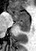 Image size 36x51. MR. Medial temporal lobe.

anterior hippocampus: x1=10, y1=11, x2=29, y2=21 | posterior hippocampus: x1=15, y1=22, x2=29, y2=31